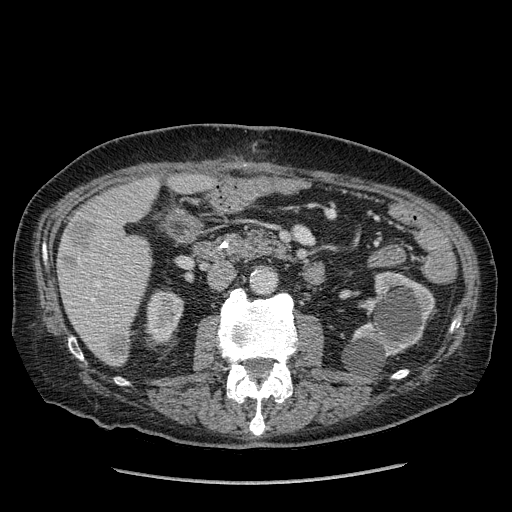 CT scan slice, Abdomen

liver:
  - x1=58, y1=177, x2=158, y2=366
  - x1=169, y1=174, x2=215, y2=194
hepatic_lesion:
  - x1=68, y1=220, x2=93, y2=249
  - x1=108, y1=335, x2=128, y2=357
  - x1=63, y1=255, x2=76, y2=264
kidney:
  - x1=353, y1=272, x2=434, y2=356
  - x1=147, y1=294, x2=182, y2=341